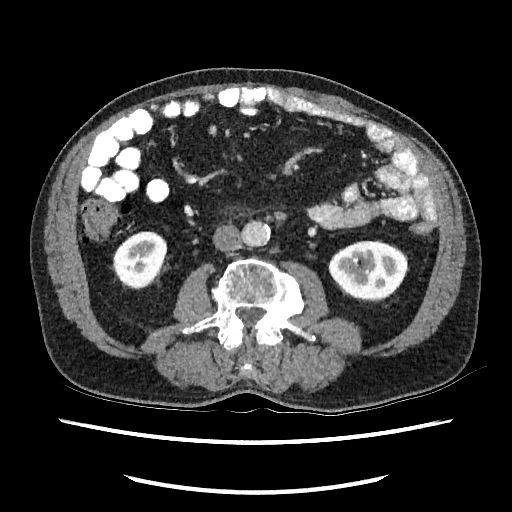
CT
kidney:
  - (x1=329, y1=241, x2=407, y2=300)
  - (x1=113, y1=232, x2=166, y2=288)